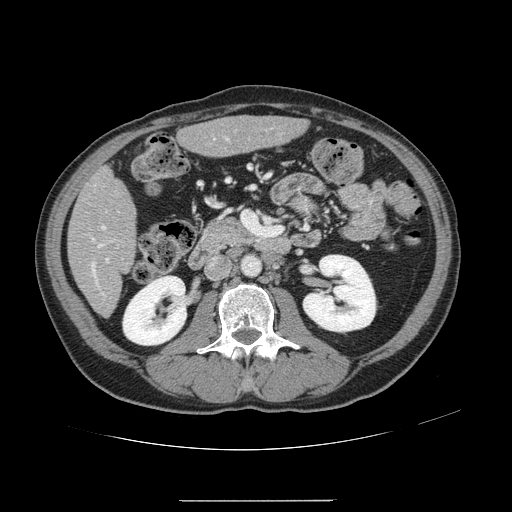

Computed tomography; Liver; 512x512

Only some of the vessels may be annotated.
hepatic vessel: [x1=91, y1=237, x2=94, y2=240], [x1=98, y1=244, x2=103, y2=246], [x1=101, y1=293, x2=104, y2=295], [x1=91, y1=262, x2=99, y2=288], [x1=225, y1=137, x2=228, y2=139], [x1=109, y1=240, x2=114, y2=241], [x1=102, y1=226, x2=104, y2=228], [x1=106, y1=258, x2=108, y2=261]